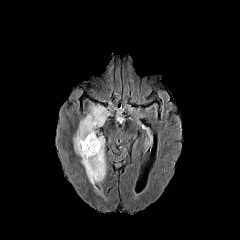
FLAIR MR.
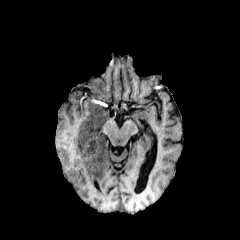
Same slice, T1-weighted MR image.
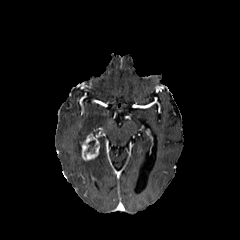
Same slice, post-contrast T1-weighted MR.
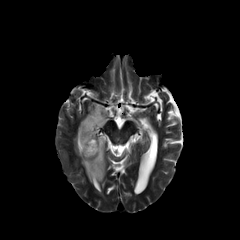
T2-weighted MR.
Brain; 240x240 px
2 edema regions appear at x1=80, y1=137, x2=106, y2=186; x1=73, y1=103, x2=108, y2=156. The non-enhancing tumor core is at x1=86, y1=140, x2=96, y2=153. The enhancing tumor is located at x1=81, y1=134, x2=99, y2=160.